Image width 396 mm. Slice 31 of 51. CT scan slice.
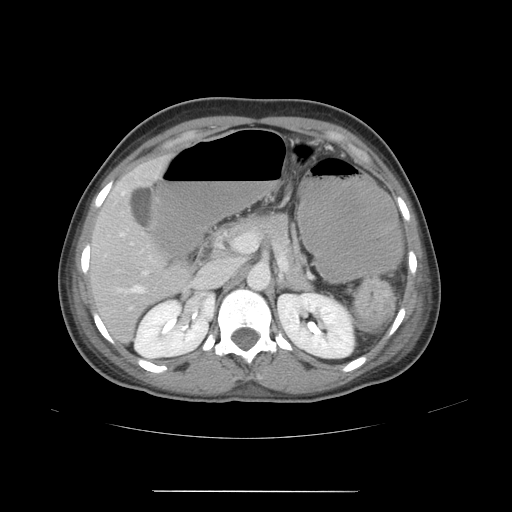 <segmentation>
  <colon_tumor><box>355,277,394,324</box></colon_tumor>
</segmentation>